Head, Slice 61/155, 240x240
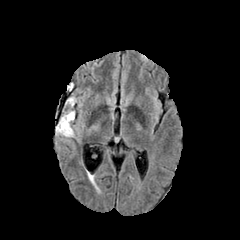
FLAIR magnetic resonance.
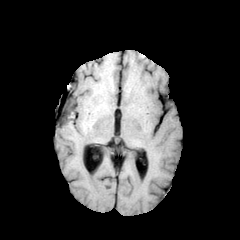
T1-weighted magnetic resonance.
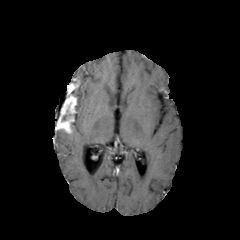
Same slice, post-contrast T1-weighted magnetic resonance.
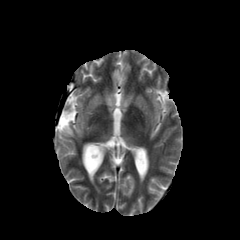
Same slice, T2-weighted magnetic resonance.
Edema at 55, 116, 83, 146.
Enhancing tumor at 56, 94, 75, 134.
Non-enhancing tumor core at 66, 86, 77, 102.